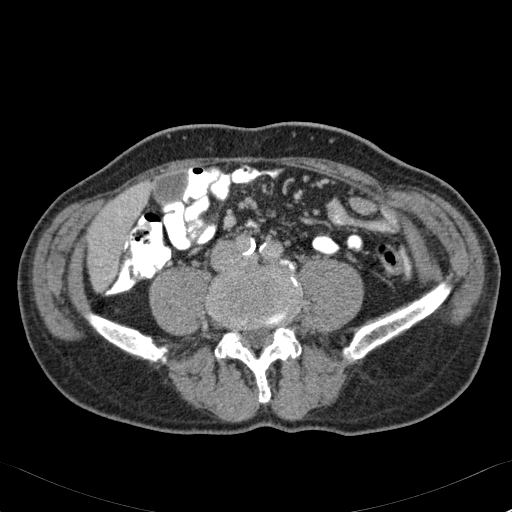 Computed tomography
Annotated regions:
• liver: box(88, 182, 148, 289)